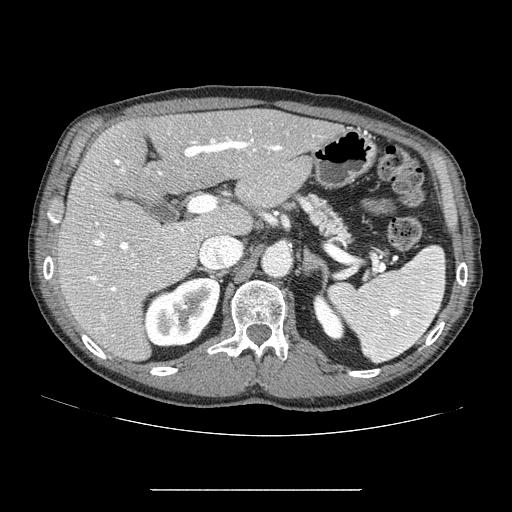

CT slice | Image size 512x512

• pancreas: {"x1": 308, "y1": 196, "x2": 351, "y2": 241}